Image width 240 mm. Brain. Slice 77/155.
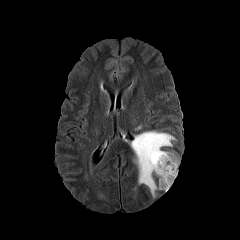
FLAIR MR image.
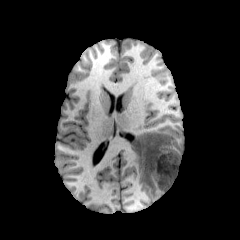
T1-weighted MR of the same slice.
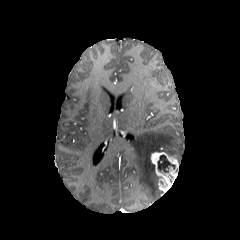
Post-contrast T1-weighted magnetic resonance.
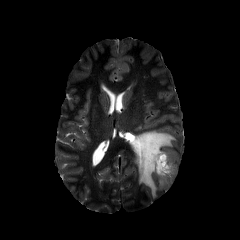
T2-weighted MRI.
enhancing tumor: <box>150,152,178,191</box> | edema: <box>129,131,176,198</box> | non-enhancing tumor core: <box>157,154,175,173</box>